CT slice. Slice index 22.

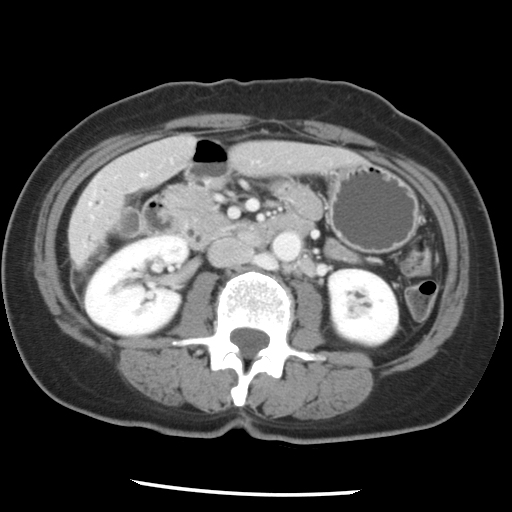
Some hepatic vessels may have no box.
The hepatic vessel is located at <box>141,173,143,175</box>.